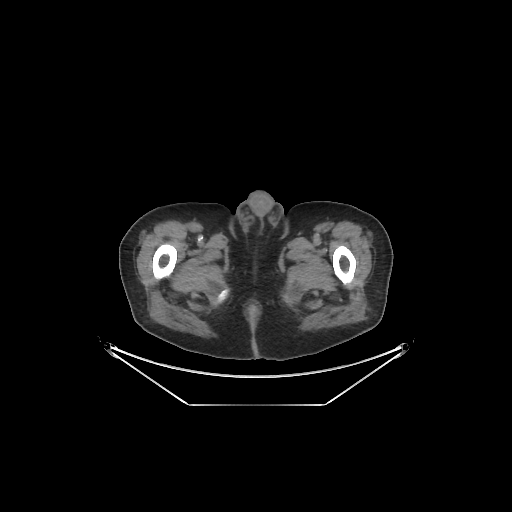 CT | 512x512

3 bone regions appear at (x1=152, y1=243, x2=176, y2=279), (x1=218, y1=290, x2=226, y2=301), (x1=333, y1=245, x2=355, y2=284).